Medial temporal lobe | Slice index 13 | Image width 38 mm | 38x43 | MR
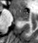

The posterior hippocampus is located at box=[19, 20, 28, 20]. The anterior hippocampus lies within box=[11, 9, 28, 19].